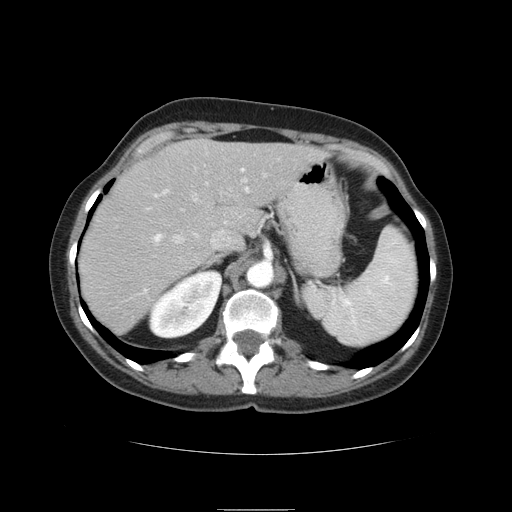 CT | 512x512 px

Spleen: l=320, t=229, r=418, b=345.